Brain | 240x240
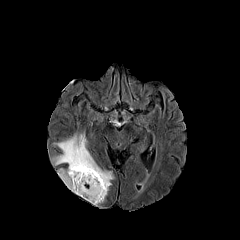
FLAIR magnetic resonance.
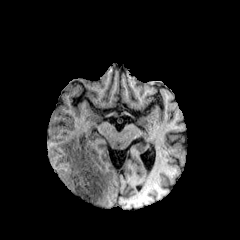
T1-weighted MRI.
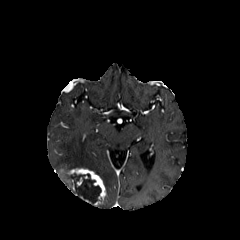
Post-contrast T1-weighted MR.
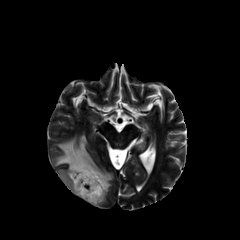
T2-weighted MRI.
<segmentation>
  <edema>x1=52 y1=134 x2=113 y2=191</edema>
  <non-enhancing_tumor_core>x1=68 y1=172 x2=102 y2=206</non-enhancing_tumor_core>
  <enhancing_tumor>x1=59 y1=167 x2=106 y2=200</enhancing_tumor>
</segmentation>